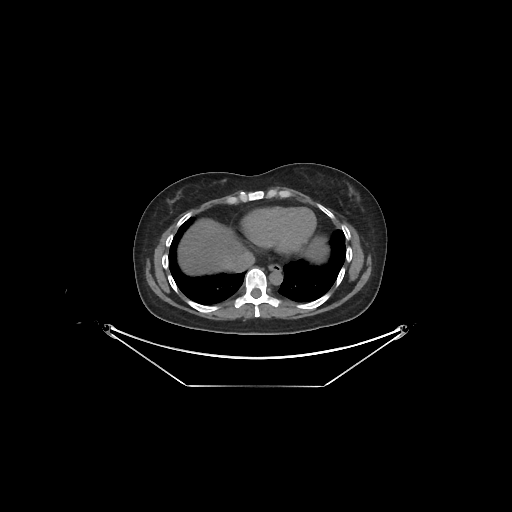
CT scan slice.
Liver — <box>179,221,254,272</box>, <box>308,241,324,253</box>.